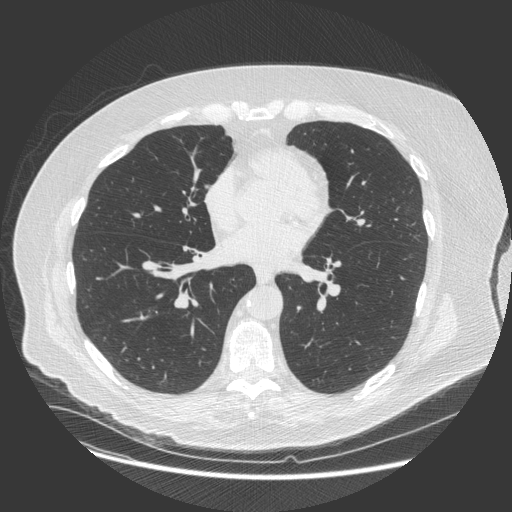

CT image | Image size 512x512
Segmented structures:
- lung tumor: box=[108, 266, 120, 278]